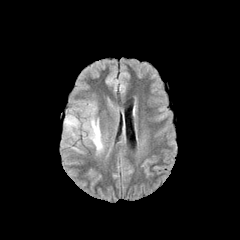
FLAIR magnetic resonance.
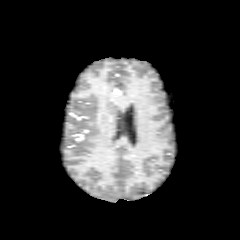
T1-weighted magnetic resonance.
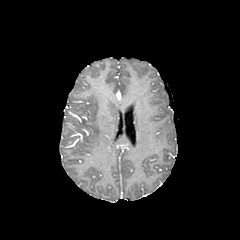
Post-contrast T1-weighted MR image.
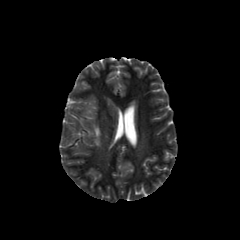
Same slice, T2-weighted magnetic resonance.
Image size 240x240, Brain
Edema — (left=92, top=121, right=101, bottom=148).